240x240 px. Head. Field of view 240x240 mm. Slice index 39.
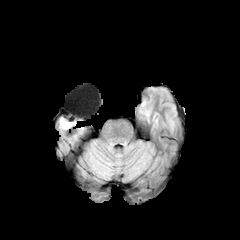
FLAIR MR.
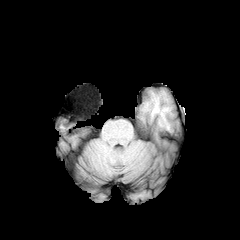
Same slice, T1-weighted magnetic resonance.
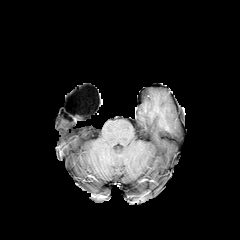
Post-contrast T1-weighted magnetic resonance of the same slice.
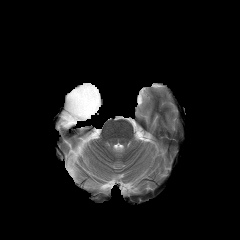
T2-weighted magnetic resonance.
<segmentation>
  <edema>bbox=[58, 117, 75, 129]</edema>
</segmentation>